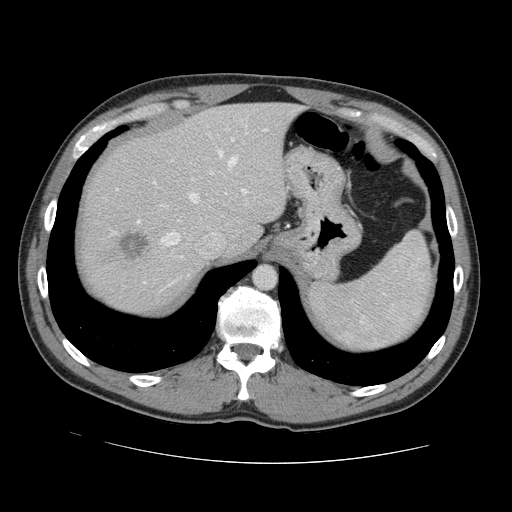

Computed tomography
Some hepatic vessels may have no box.
[15/22] hepatic vessel: region(189, 192, 197, 202); region(228, 157, 235, 170); region(226, 127, 228, 130); region(209, 171, 212, 174); region(161, 232, 179, 245); region(243, 118, 247, 133); region(240, 188, 246, 194); region(170, 251, 182, 258); region(109, 229, 116, 236); region(216, 147, 222, 155); region(160, 204, 165, 206); region(151, 181, 155, 184); region(136, 220, 139, 224); region(244, 199, 247, 205); region(207, 132, 210, 135) | liver tumor: region(119, 229, 149, 264)